Image width 240 mm. Slice index 65.
FLAIR magnetic resonance.
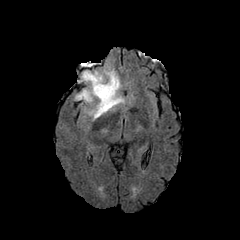
T1-weighted MR image.
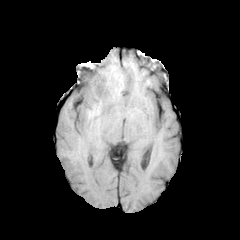
Post-contrast T1-weighted MR image.
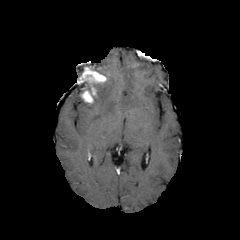
T2-weighted MR.
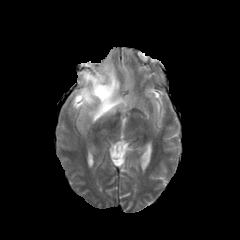
Edema = left=91, top=62, right=125, bottom=121.
Enhancing tumor = left=77, top=67, right=107, bottom=104.